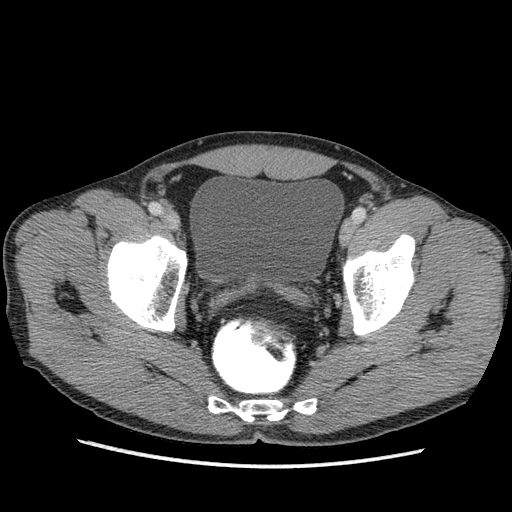
CT slice

Urinary bladder: bounding box x1=190, y1=175, x2=343, y2=287.